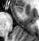

39x41 px | MR

Anterior hippocampus at <box>14,6,23,12</box>.